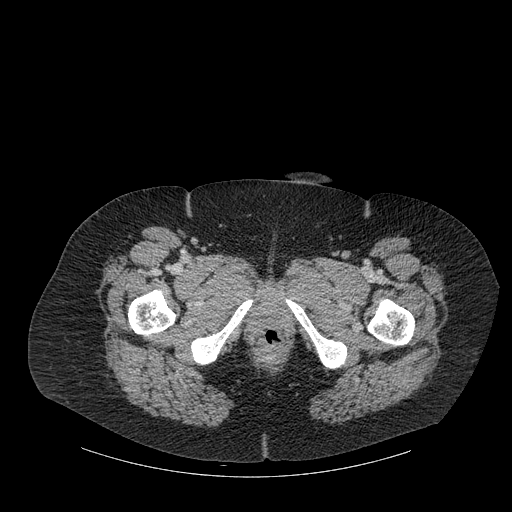
CT

4 bone regions appear at l=128, t=290, r=175, b=335; l=191, t=300, r=252, b=364; l=286, t=299, r=346, b=368; l=368, t=299, r=414, b=345.